Slice 55/92. CT. Image width 406 mm.
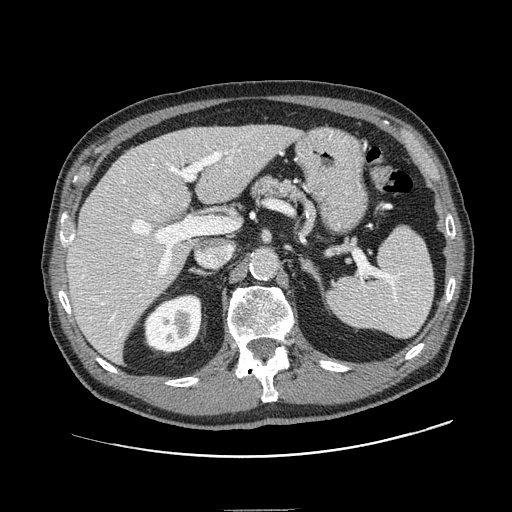
The pancreas is at [248,173,309,206].